FLAIR magnetic resonance.
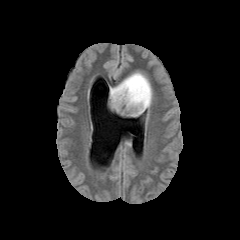
T1-weighted magnetic resonance.
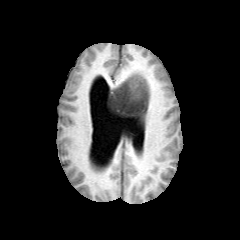
Post-contrast T1-weighted magnetic resonance.
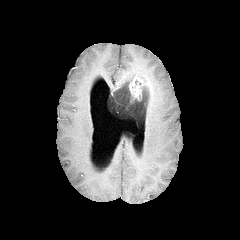
T2-weighted MR image.
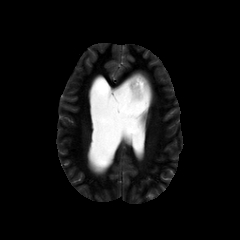
Brain
Findings:
• enhancing tumor: (left=127, top=73, right=149, bottom=103)
• edema: (left=109, top=69, right=154, bottom=112)
• non-enhancing tumor core: (left=108, top=82, right=148, bottom=119)